Image width 350 mm, 512x512, Liver, CT, Slice index 176 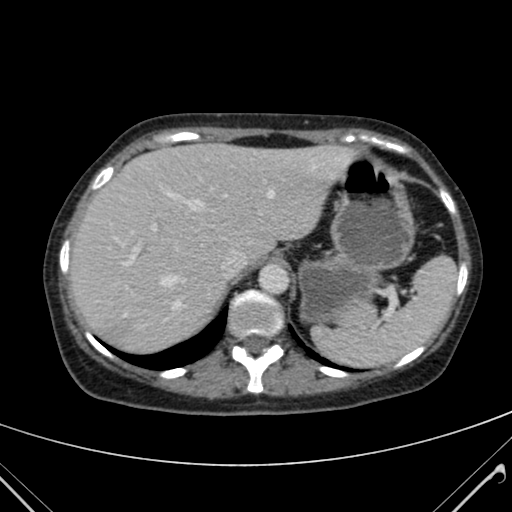 Segmented structures:
• liver: <bbox>70, 143, 353, 351</bbox>